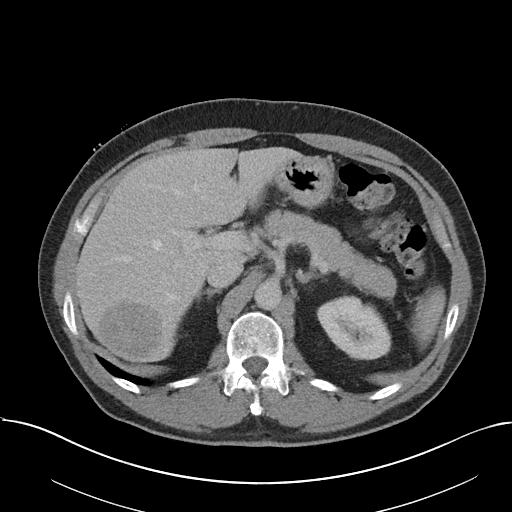 512x512 | Computed tomography | Abdomen
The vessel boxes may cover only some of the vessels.
<segmentation>
  <hepatic_vessel>l=114, t=258, r=117, b=258; l=175, t=264, r=181, b=266; l=121, t=256, r=131, b=262; l=139, t=262, r=140, b=263; l=194, t=184, r=198, b=190; l=176, t=230, r=205, b=249; l=232, t=206, r=241, b=216; l=172, t=188, r=179, b=193; l=202, t=196, r=204, b=197; l=208, t=236, r=221, b=248; l=230, t=254, r=231, b=256; l=167, t=295, r=179, b=301; l=241, t=258, r=244, b=260; l=153, t=240, r=160, b=249</hepatic_vessel>
  <liver_tumor>l=99, t=300, r=162, b=357</liver_tumor>
</segmentation>